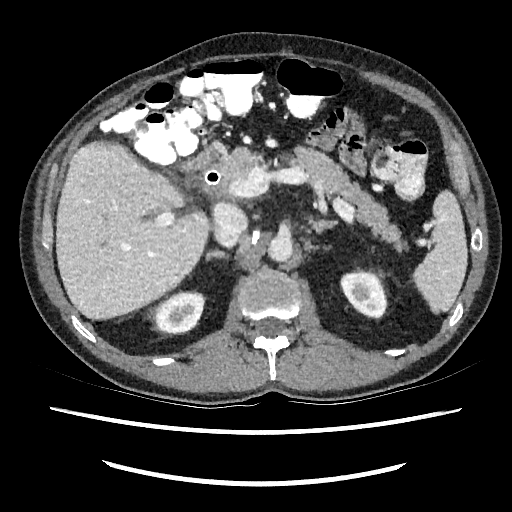 CT slice.

{
  "kidney": [
    "x1=341, y1=273, x2=385, y2=315",
    "x1=156, y1=293, x2=203, y2=332"
  ],
  "liver": [
    "x1=56, y1=142, x2=210, y2=318"
  ]
}